Head. Field of view 240 mm wide, 1.00 mm slice spacing. Slice 69 of 155.
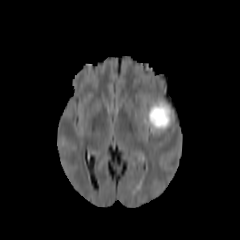
FLAIR MR image.
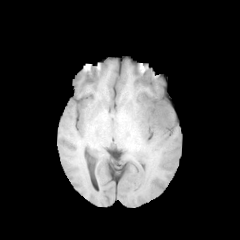
Same slice, T1-weighted magnetic resonance.
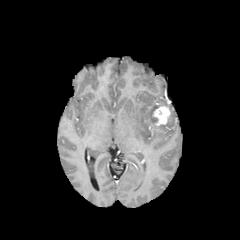
Same slice, post-contrast T1-weighted magnetic resonance.
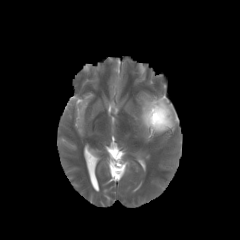
T2-weighted MR of the same slice.
<segmentation>
  <edema>region(139, 97, 177, 140)</edema>
  <enhancing_tumor>region(152, 104, 171, 126)</enhancing_tumor>
</segmentation>